Image size 512x512; CT image 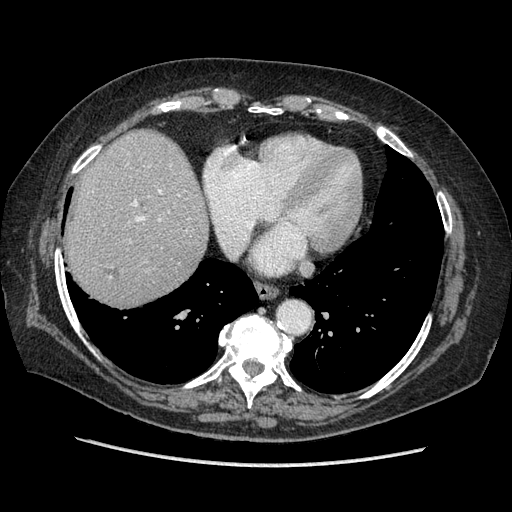 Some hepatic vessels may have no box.
hepatic vessel: left=135, top=217, right=143, bottom=219; left=133, top=202, right=137, bottom=205; left=158, top=219, right=160, bottom=220